Computed tomography, Abdomen 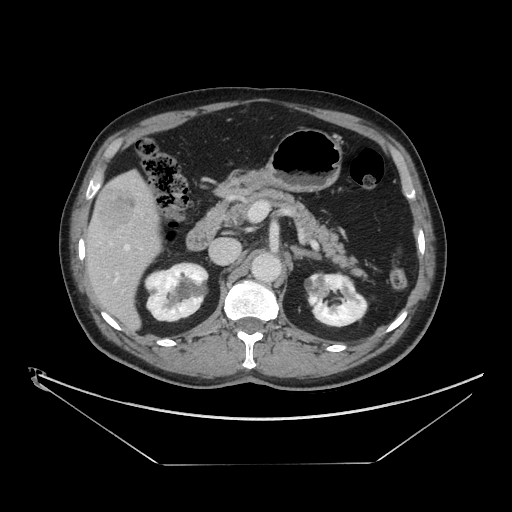 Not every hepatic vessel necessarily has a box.
liver_tumor:
  - 95 184 137 232
hepatic_vessel:
  - 115 272 118 281
  - 125 245 129 249